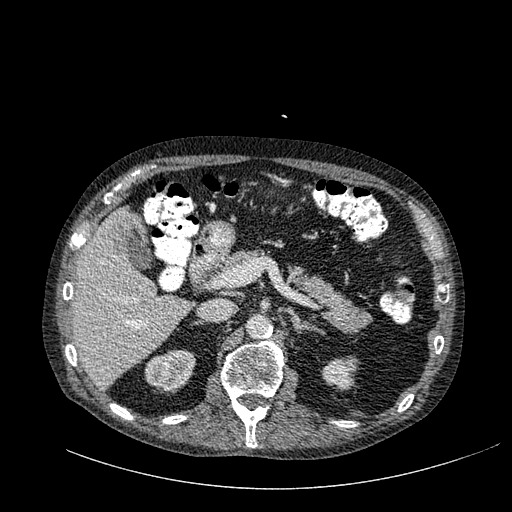

Liver | Computed tomography

{"kidney": ["left=144, top=349, right=196, bottom=392", "left=322, top=355, right=357, bottom=390"], "liver": ["left=136, top=223, right=145, bottom=236", "left=74, top=207, right=190, bottom=388"], "focal_liver_lesion": ["left=108, top=214, right=141, bottom=258"]}